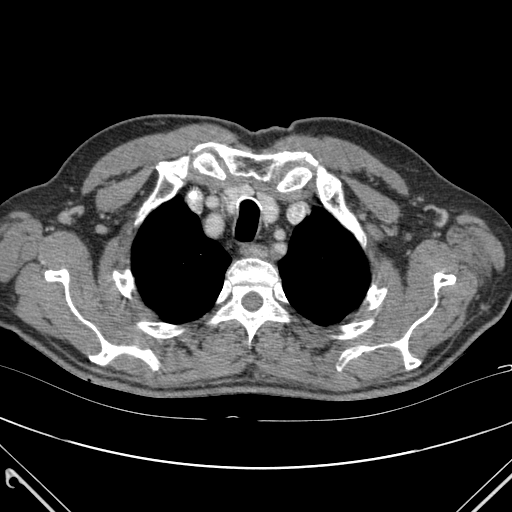
Computed tomography. Thorax.

{"lung": ["box=[131, 196, 231, 323]", "box=[278, 207, 369, 325]"], "bone": ["box=[342, 346, 375, 361]", "box=[139, 143, 317, 220]", "box=[113, 270, 133, 297]", "box=[138, 322, 181, 337]", "box=[211, 258, 288, 341]", "box=[434, 273, 455, 296]", "box=[393, 306, 435, 369]", "box=[317, 166, 363, 241]", "box=[367, 286, 386, 309]", "box=[277, 167, 311, 191]", "box=[339, 320, 373, 338]", "box=[45, 269, 158, 369]"]}